Liver, 512x512 px, CT image
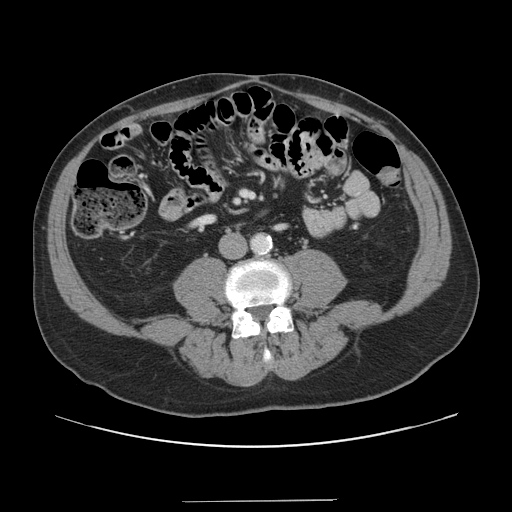

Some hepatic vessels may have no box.
Hepatic vessel — {"x1": 244, "y1": 193, "x2": 246, "y2": 194}.